Brain | 240x240 px | Slice 54/155
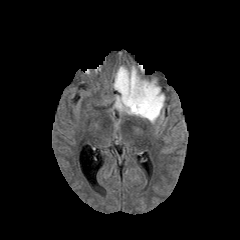
FLAIR MRI.
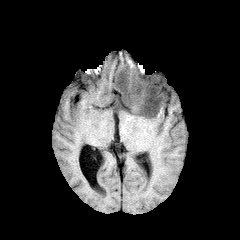
T1-weighted MR image.
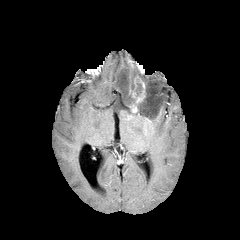
Post-contrast T1-weighted MRI.
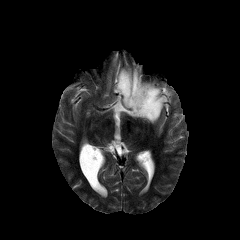
T2-weighted MRI of the same slice.
Edema: {"x1": 111, "y1": 64, "x2": 166, "y2": 124}.
Enhancing tumor: {"x1": 130, "y1": 81, "x2": 146, "y2": 113}.
Non-enhancing tumor core: {"x1": 118, "y1": 74, "x2": 142, "y2": 107}, {"x1": 130, "y1": 86, "x2": 160, "y2": 115}.